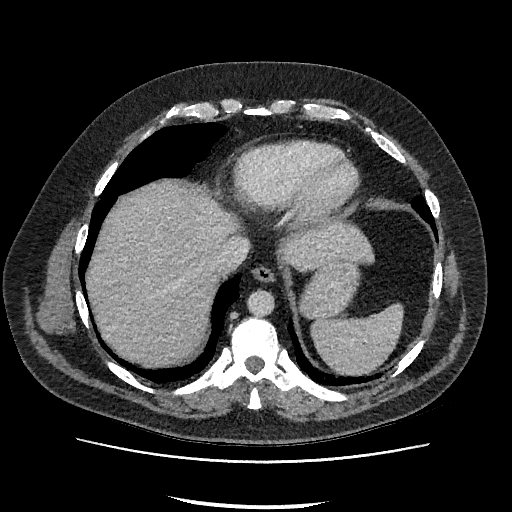

CT image | 512x512 | Abdomen
2 liver regions are located at 282,224,372,271; 88,184,235,364.